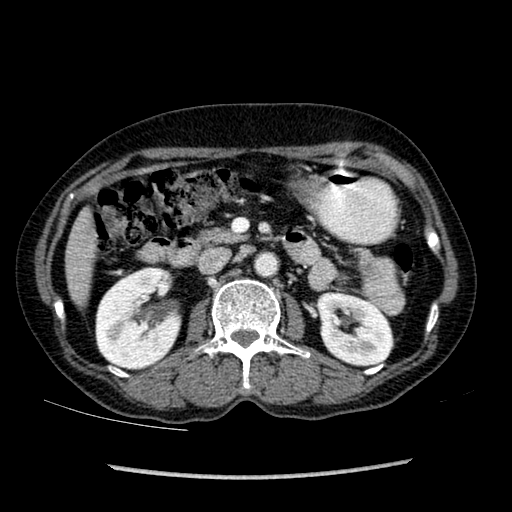
CT image; 512x512
{"kidney": ["96,268,179,368", "319,294,391,364"], "liver": ["66,211,94,303"]}